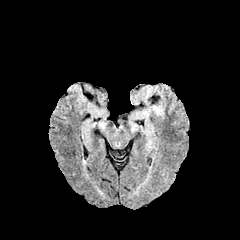
FLAIR MRI.
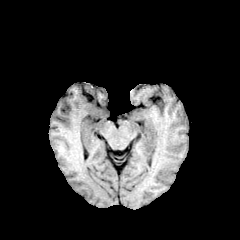
T1-weighted MR of the same slice.
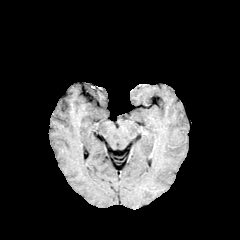
Post-contrast T1-weighted MR image.
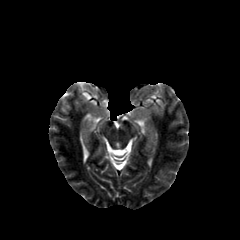
T2-weighted MR.
240x240. Brain.
The edema appears at (left=131, top=110, right=149, bottom=117).